CT | Image size 512x512 | Abdomen
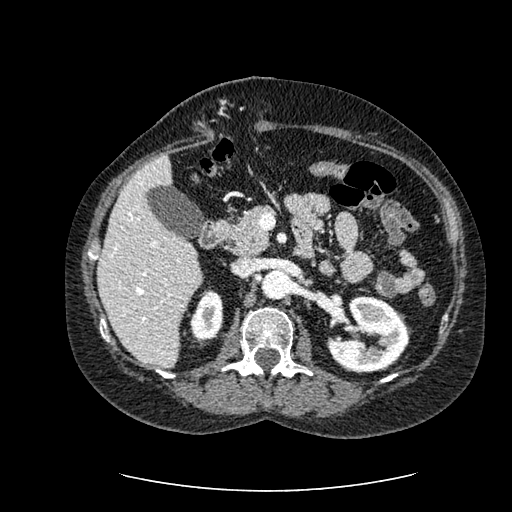

The liver is at [97,156,202,366]. 2 kidney regions are bounded by [324,296,408,371], [191,292,222,339].